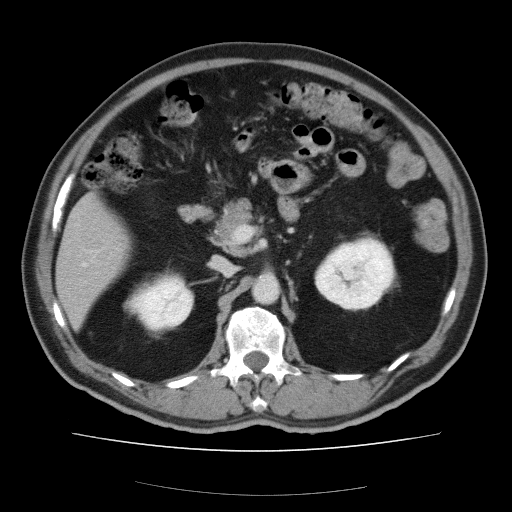

CT image; Abdomen

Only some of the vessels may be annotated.
Hepatic vessel at 82:262:85:265.